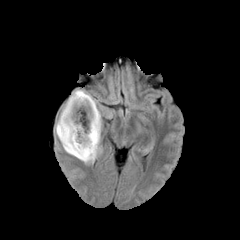
FLAIR MRI.
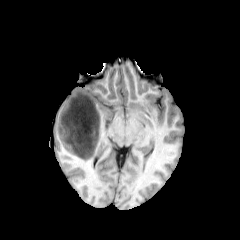
Same slice, T1-weighted MRI.
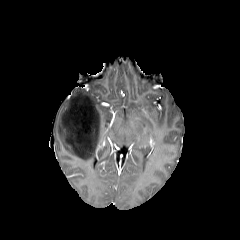
Post-contrast T1-weighted MR of the same slice.
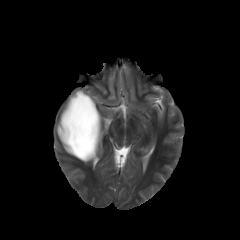
Same slice, T2-weighted MR.
Head; 240x240 px
Annotated regions:
* edema: 56, 89, 107, 157; 81, 158, 97, 164
* non-enhancing tumor core: 61, 94, 101, 159